FLAIR MR image.
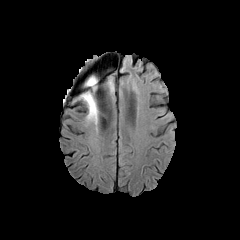
T1-weighted magnetic resonance.
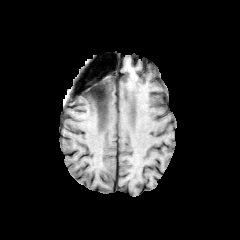
Post-contrast T1-weighted MR image.
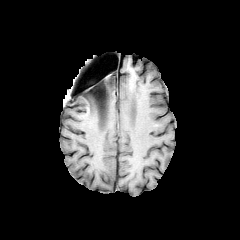
T2-weighted magnetic resonance.
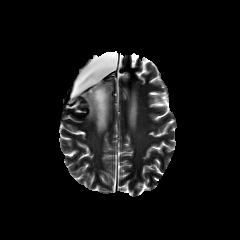
Brain
non-enhancing_tumor_core:
  - {"x1": 92, "y1": 92, "x2": 97, "y2": 107}
edema:
  - {"x1": 78, "y1": 76, "x2": 114, "y2": 124}